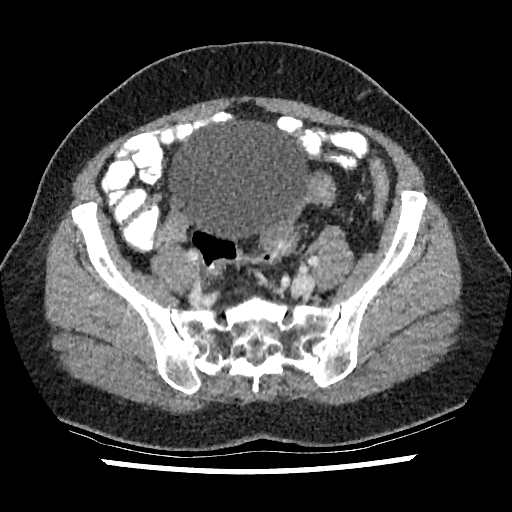 CT slice

{
  "urinary_bladder": [
    "region(168, 120, 311, 241)"
  ]
}